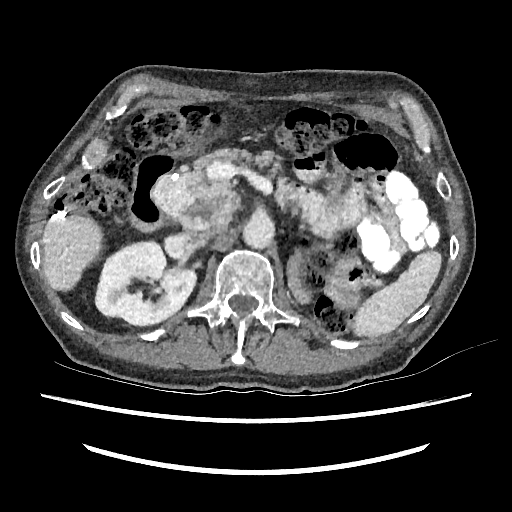 Liver; CT
<segmentation>
  <kidney>bbox=[96, 242, 195, 325]</kidney>
  <liver>bbox=[43, 216, 102, 290]</liver>
</segmentation>